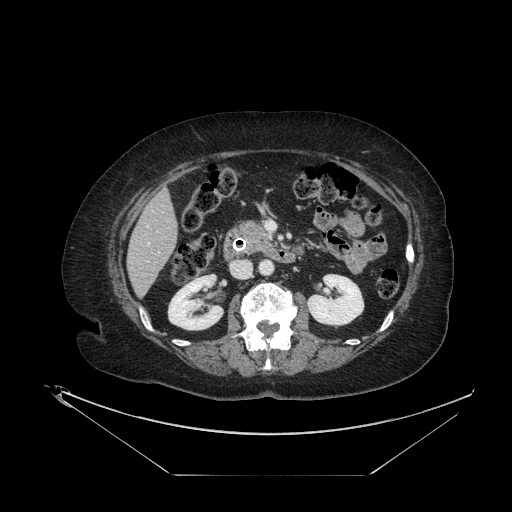
Image size 512x512 | CT slice | Abdomen

<segmentation>
  <pancreas>[239,221,272,253]</pancreas>
</segmentation>